Slice 612/722. 512x512 px. CT. Liver.
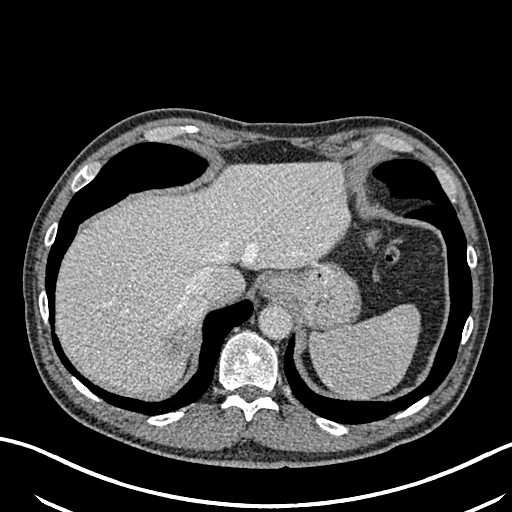 The liver lies within (57,162,348,393). The focal liver lesion lies within (161,329,184,356).